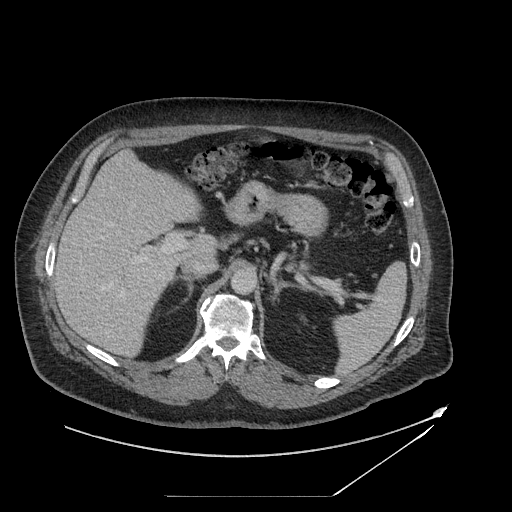

Image size 512x512 | CT scan slice
Pancreas = rect(286, 258, 314, 272); rect(322, 290, 343, 302).